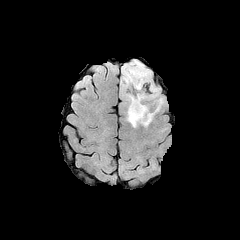
FLAIR MRI.
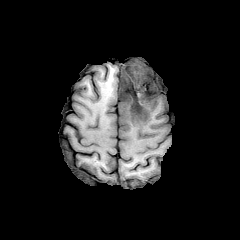
T1-weighted MR of the same slice.
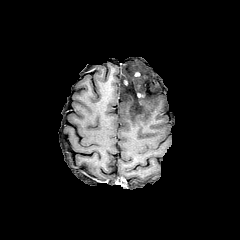
Same slice, post-contrast T1-weighted magnetic resonance.
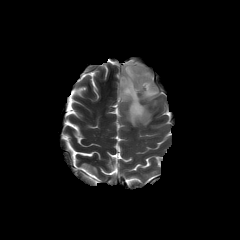
Same slice, T2-weighted MRI.
Head
Findings:
• non-enhancing tumor core: <bbox>123, 71, 154, 101</bbox>
• edema: <bbox>119, 59, 159, 127</bbox>